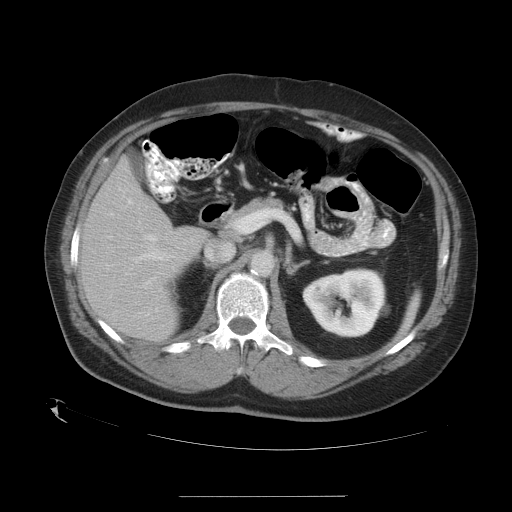 Abdomen | CT slice

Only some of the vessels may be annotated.
hepatic_vessel:
  - (128, 199, 131, 203)
  - (156, 250, 169, 260)
  - (190, 239, 193, 242)
  - (184, 241, 187, 243)
  - (153, 259, 158, 260)
  - (158, 289, 161, 290)
  - (171, 251, 174, 256)
  - (136, 255, 147, 261)
  - (148, 234, 152, 234)
  - (143, 237, 147, 239)